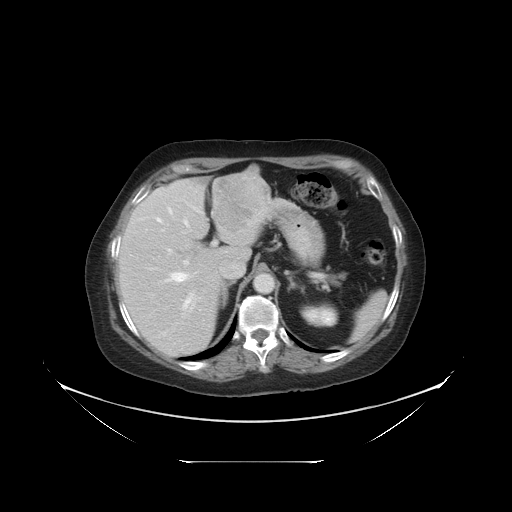

512x512 px, CT scan slice
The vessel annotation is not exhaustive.
Segmented structures:
- liver tumor: box(215, 166, 270, 231)
- hepatic vessel: box(183, 219, 188, 225); box(154, 267, 156, 268); box(168, 249, 171, 254); box(182, 291, 198, 309); box(213, 242, 215, 245); box(157, 217, 161, 221); box(220, 261, 244, 279); box(165, 272, 188, 281); box(161, 332, 165, 335); box(184, 260, 188, 264); box(167, 207, 171, 213); box(191, 206, 199, 211); box(161, 230, 163, 231)